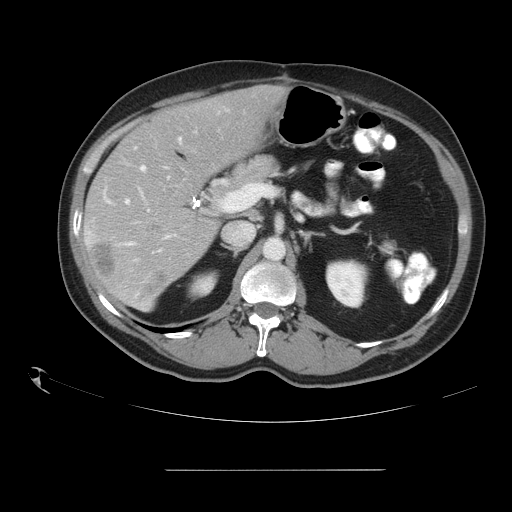
CT image.

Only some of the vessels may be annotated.
Hepatic vessel — <box>167,177,169,178</box>, <box>141,166,145,170</box>, <box>147,209,149,211</box>, <box>125,199,129,203</box>, <box>178,137,181,143</box>.
Liver tumor — <box>94,247,114,276</box>, <box>149,224,159,232</box>.